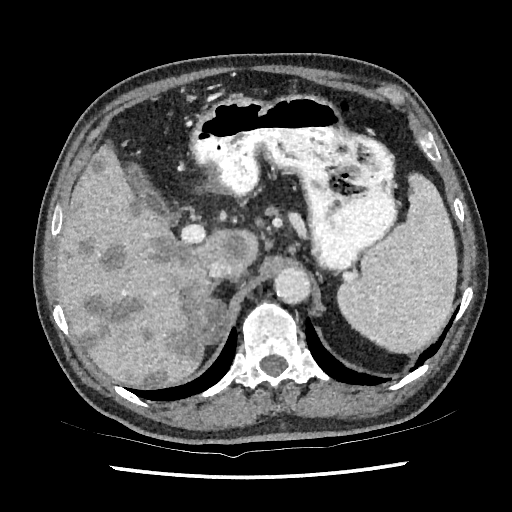 Computed tomography
Liver = [x1=194, y1=305, x2=200, y2=338], [x1=57, y1=142, x2=257, y2=384].
Hepatic lesion = [x1=91, y1=157, x2=106, y2=174], [x1=69, y1=201, x2=85, y2=216], [x1=142, y1=372, x2=166, y2=384], [x1=129, y1=200, x2=144, y2=217], [x1=149, y1=234, x2=196, y2=273], [x1=73, y1=238, x2=95, y2=259], [x1=219, y1=233, x2=245, y2=262], [x1=81, y1=295, x2=145, y2=348], [x1=162, y1=274, x2=212, y2=362], [x1=121, y1=369, x2=131, y2=379], [x1=140, y1=327, x2=152, y2=341], [x1=102, y1=244, x2=127, y2=269].